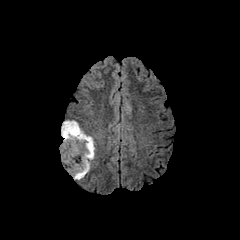
FLAIR MRI.
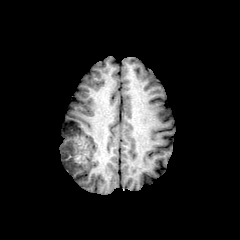
T1-weighted magnetic resonance.
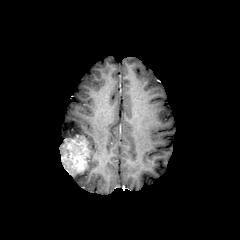
Post-contrast T1-weighted MR.
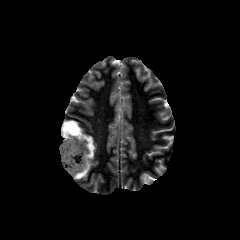
T2-weighted magnetic resonance.
3 non-enhancing tumor core regions are bounded by [x1=75, y1=139, x2=89, y2=175], [x1=62, y1=122, x2=80, y2=141], [x1=62, y1=143, x2=69, y2=157]. The edema is located at [x1=62, y1=120, x2=96, y2=179]. The enhancing tumor appears at [x1=62, y1=138, x2=86, y2=174].